Slice 84/155; Field of view 240x240 mm
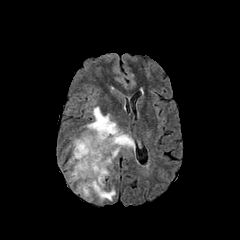
FLAIR MR.
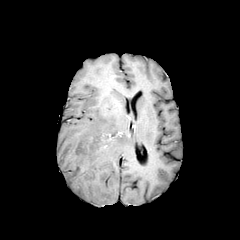
T1-weighted MR.
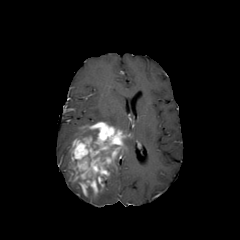
Post-contrast T1-weighted MR image.
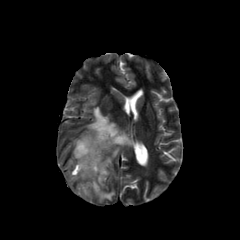
T2-weighted MR.
4 edema regions appear at box=[125, 135, 135, 155]; box=[87, 106, 118, 127]; box=[75, 183, 92, 200]; box=[95, 187, 115, 202]. The enhancing tumor is located at box=[70, 122, 128, 195]. The non-enhancing tumor core is at box=[81, 129, 98, 141].